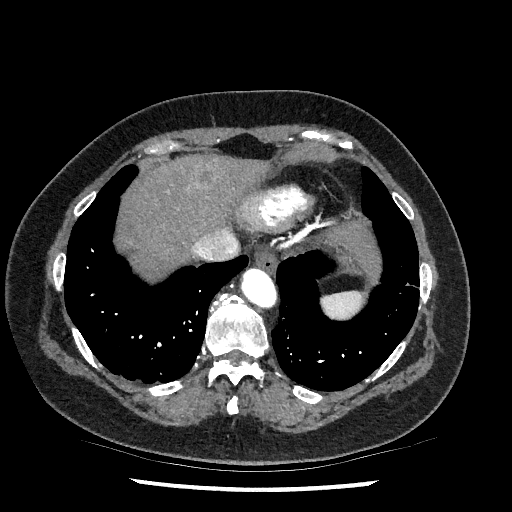

CT scan slice
2 liver regions are bounded by {"x1": 119, "y1": 155, "x2": 264, "y2": 279}, {"x1": 330, "y1": 223, "x2": 378, "y2": 280}.